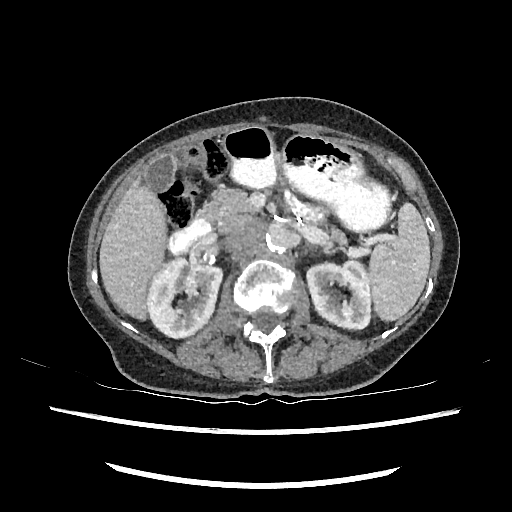
CT slice | Abdomen
2 kidney regions appear at (147, 260, 221, 337), (307, 261, 370, 328). The liver is located at (100, 179, 165, 318).